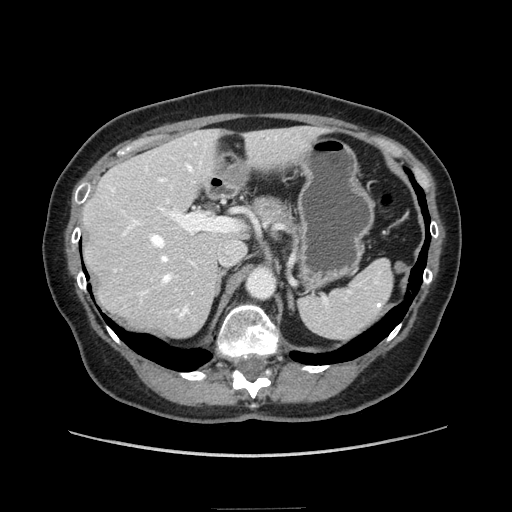 CT slice | 512x512 | Abdomen
Segmented structures:
* pancreas: {"x1": 248, "y1": 196, "x2": 293, "y2": 229}